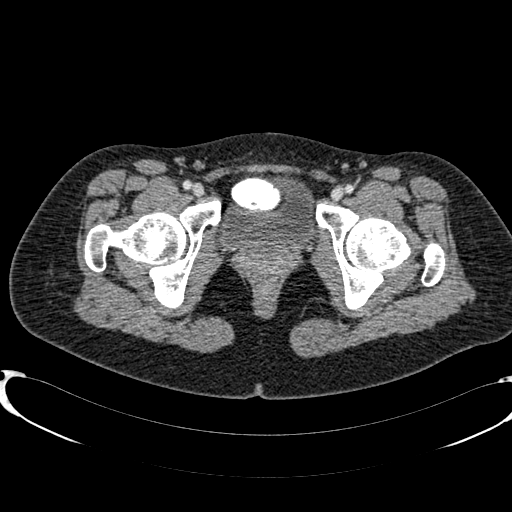

CT scan slice, 512x512

urinary_bladder:
  - x1=216, y1=182, x2=321, y2=252